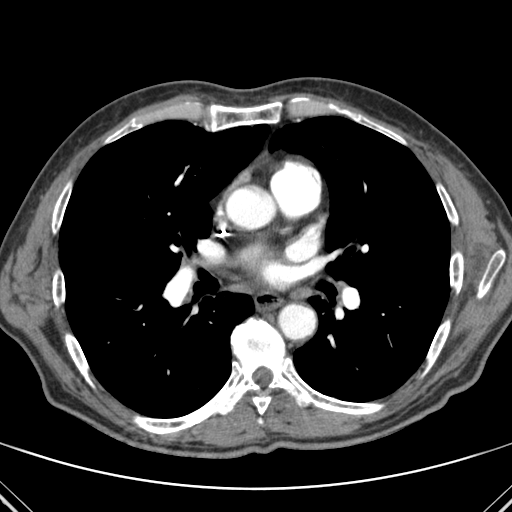 Thorax. CT scan slice.

<segmentation>
  <lung>(left=59, top=120, right=270, bottom=417), (left=269, top=116, right=450, bottom=401)</lung>
  <bone>(left=289, top=98, right=305, bottom=104), (left=349, top=114, right=405, bottom=143), (left=134, top=318, right=383, bottom=434), (left=52, top=271, right=64, bottom=306), (left=253, top=396, right=270, bottom=414), (left=477, top=250, right=504, bottom=298), (left=65, top=334, right=92, bottom=385), (left=52, top=182, right=71, bottom=233), (left=105, top=119, right=141, bottom=142), (left=206, top=102, right=282, bottom=130), (left=425, top=320, right=449, bottom=372), (left=437, top=184, right=457, bottom=224), (left=450, top=252, right=463, bottom=293), (left=163, top=277, right=188, bottom=306)</bone>
</segmentation>